Image size 35x51; MRI; Field of view 35x51 mm 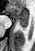
anterior hippocampus: bbox(7, 6, 28, 22) | posterior hippocampus: bbox(19, 23, 28, 27)